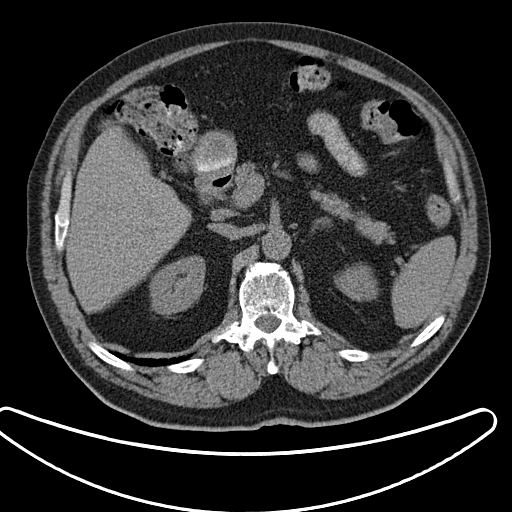

Computed tomography | 512x512 px | Abdomen
{"spleen": ["region(392, 238, 454, 326)"]}